FLAIR magnetic resonance.
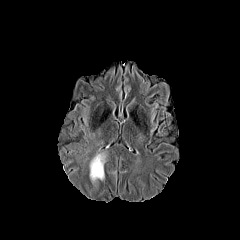
T1-weighted magnetic resonance.
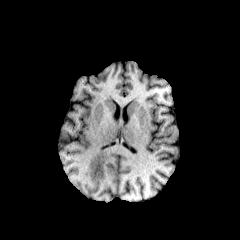
Post-contrast T1-weighted MRI.
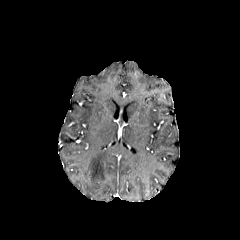
T2-weighted MR image.
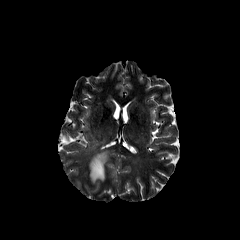
The edema appears at (x1=89, y1=147, x2=108, y2=186).